Brain; Slice 112/155
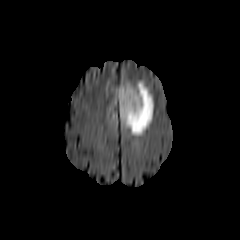
FLAIR magnetic resonance.
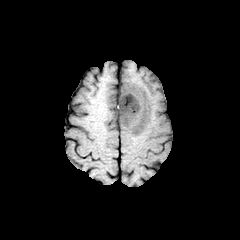
Same slice, T1-weighted magnetic resonance.
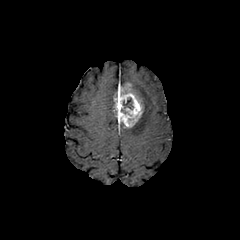
Post-contrast T1-weighted MR.
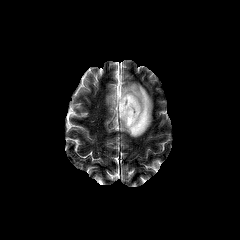
T2-weighted magnetic resonance.
Enhancing tumor at [113, 83, 143, 128].
Edema at [121, 81, 153, 136].